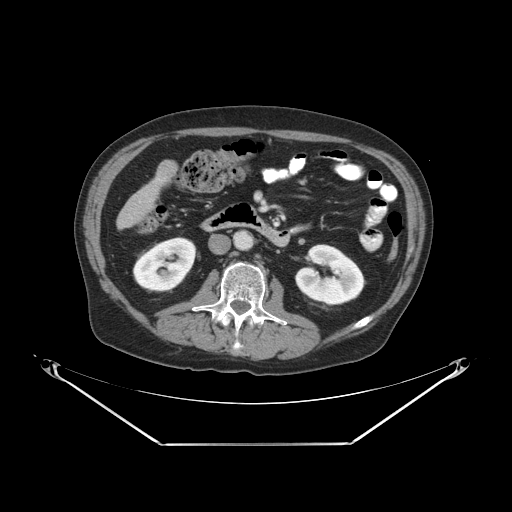

Image size 512x512. CT image.

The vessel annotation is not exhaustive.
The liver tumor lies within <bbox>158, 162, 174, 181</bbox>.